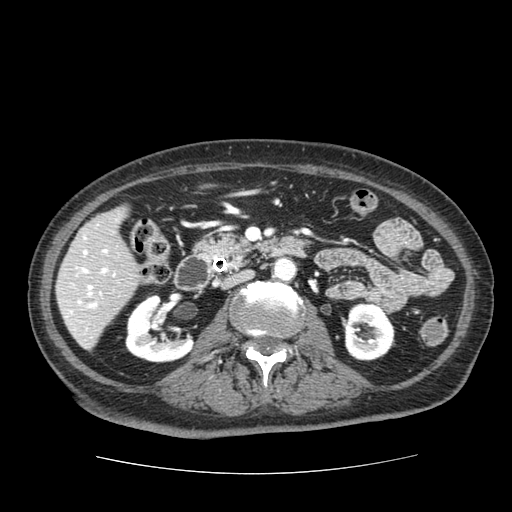 CT scan slice. The pancreas lies within x1=195, y1=234, x2=251, y2=268.